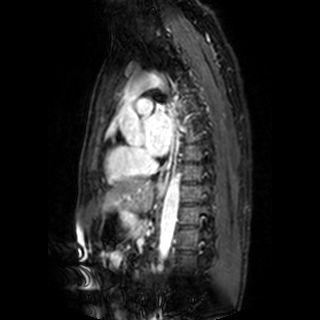

MR; Cardiac
Left atrium at (x1=145, y1=106, x2=172, y2=156).